Image size 240x240. Slice 85 of 155.
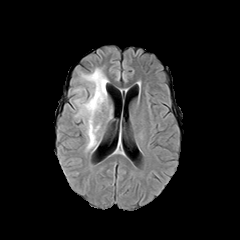
FLAIR MR.
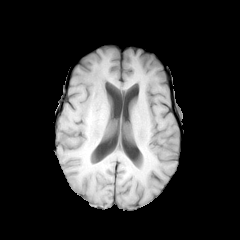
T1-weighted MRI of the same slice.
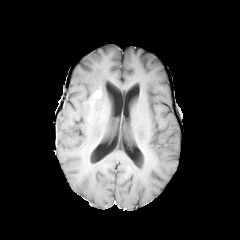
Post-contrast T1-weighted MR image.
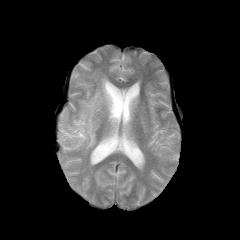
T2-weighted MR image.
Edema: box=[75, 68, 111, 150].
Enhancing tumor: box=[89, 89, 102, 106].